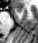 Medial temporal lobe | MR
Anterior hippocampus at box=[16, 8, 21, 12].